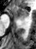

Medial temporal lobe | MRI
- anterior hippocampus: {"x1": 13, "y1": 6, "x2": 28, "y2": 20}